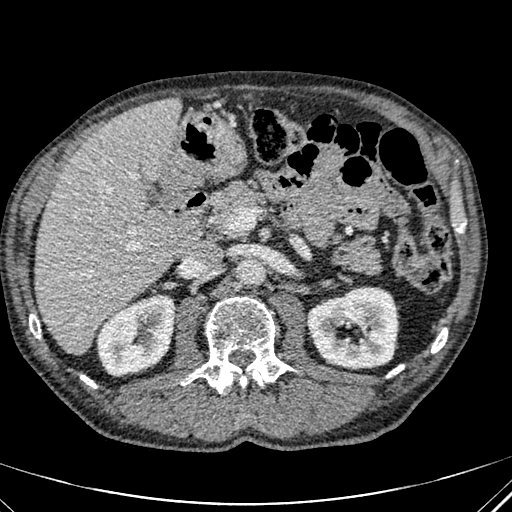
Computed tomography
<segmentation>
  <kidney><bbox>308, 288, 396, 367</bbox>, <bbox>98, 296, 174, 374</bbox></kidney>
  <liver><bbox>34, 97, 198, 354</bbox></liver>
</segmentation>